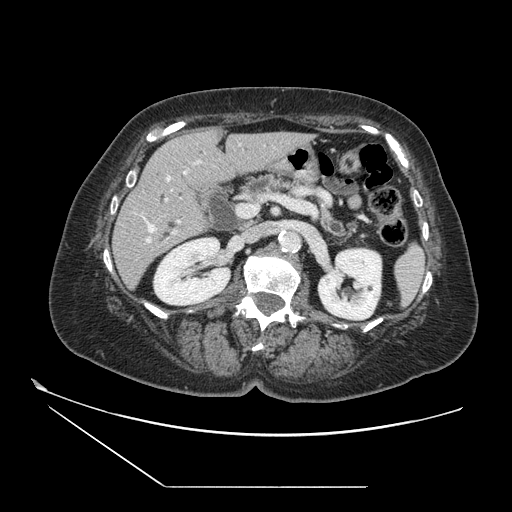
512x512 px | CT slice
pancreas:
  - 243,175,295,198
  - 321,206,350,236